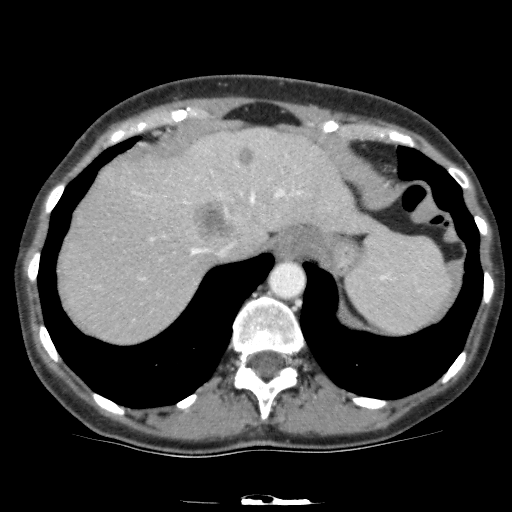 CT scan slice; Abdomen; 512x512

liver:
  - {"x1": 58, "y1": 128, "x2": 383, "y2": 344}
focal_liver_lesion:
  - {"x1": 237, "y1": 145, "x2": 255, "y2": 166}
  - {"x1": 191, "y1": 198, "x2": 241, "y2": 243}